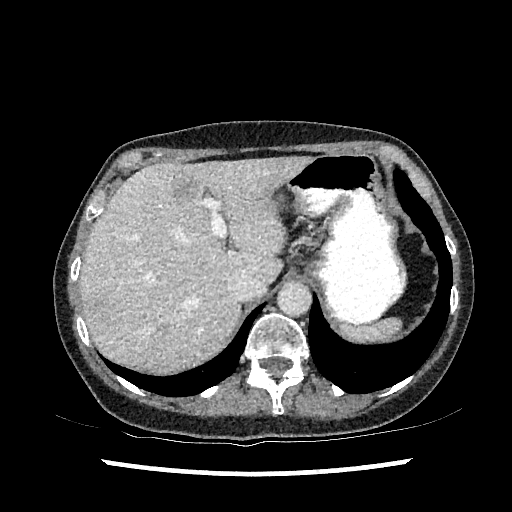

CT scan slice
Liver lesion at 172, 177, 196, 203; 84, 295, 108, 319; 157, 324, 167, 333.
Liver at 80, 157, 311, 371.